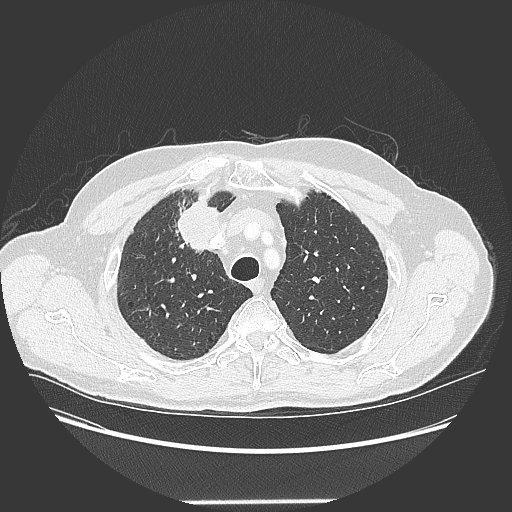 Chest, CT image

{"lung_tumor": ["<bbox>178, 195, 223, 252</bbox>"]}